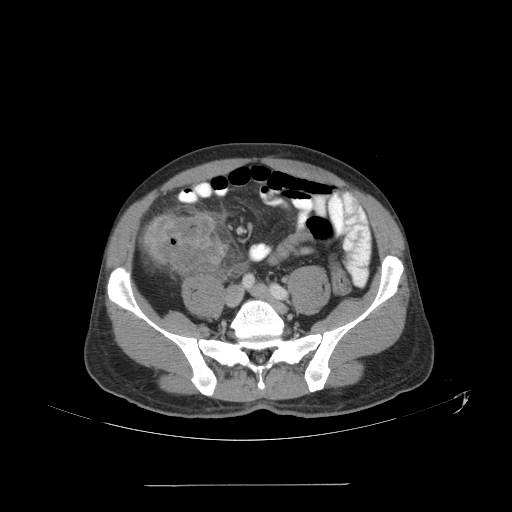 CT image, 512x512 px
colon_tumor:
  - {"x1": 145, "y1": 214, "x2": 226, "y2": 272}